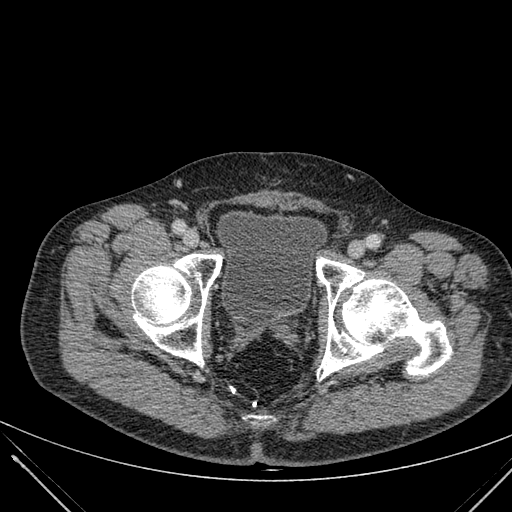

Computed tomography

The urinary bladder is at bbox(217, 211, 327, 318).